512x512 px. CT image. 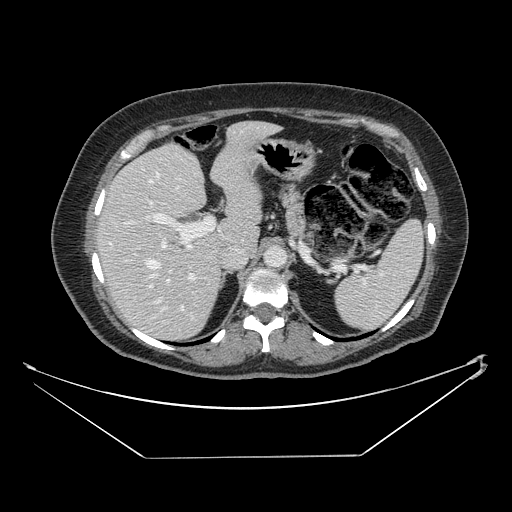
pancreas:
  - <box>274,182,307,244</box>